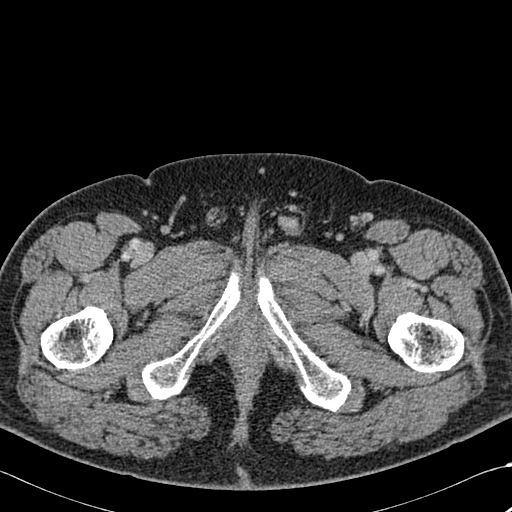 Image size 512x512 | CT
bone: 41 306 112 369, 142 273 239 399, 258 277 350 411, 388 312 463 373